320x320 px | Magnetic resonance | Cardiac

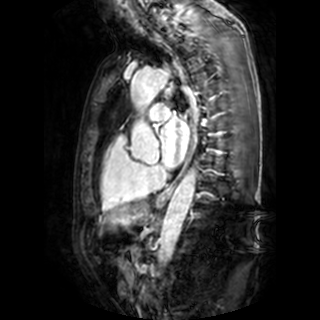 The left atrium is at bbox=[161, 117, 189, 167].